Abdomen; Field of view 500x500 mm; CT; Image size 512x512; Slice index 24

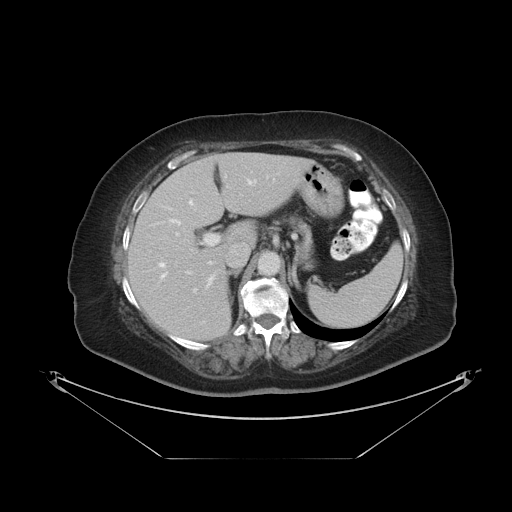
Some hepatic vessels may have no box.
hepatic vessel: <bbox>193, 288, 196, 292</bbox>, <bbox>236, 230, 240, 232</bbox>, <bbox>191, 249, 194, 250</bbox>, <bbox>247, 179, 255, 184</bbox>, <bbox>189, 200, 192, 203</bbox>, <bbox>185, 270, 191, 273</bbox>, <bbox>209, 261, 212, 263</bbox>, <bbox>230, 243, 248, 255</bbox>, <bbox>158, 261, 167, 280</bbox>, <bbox>176, 233, 178, 234</bbox>, <bbox>171, 219, 180, 223</bbox>, <bbox>206, 275, 213, 286</bbox>, <bbox>202, 233, 219, 246</bbox>, <bbox>165, 207, 170, 208</bbox>